FLAIR MRI.
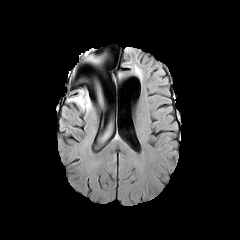
T1-weighted MRI.
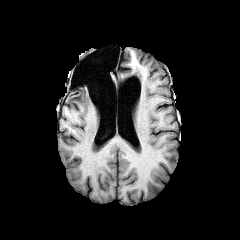
Post-contrast T1-weighted magnetic resonance.
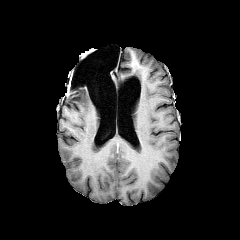
T2-weighted MR.
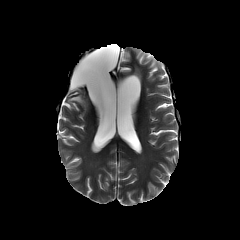
Brain; 240x240 px
Annotated regions:
* edema: 70 90 92 112, 89 56 101 63